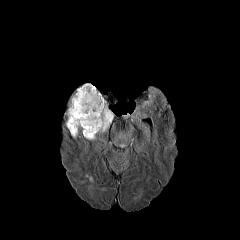
FLAIR magnetic resonance.
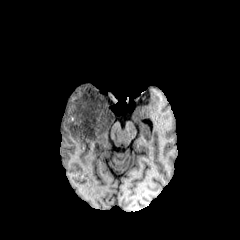
Same slice, T1-weighted MR.
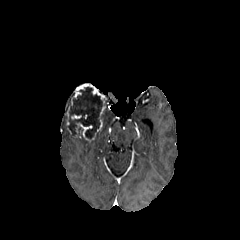
Post-contrast T1-weighted MR image of the same slice.
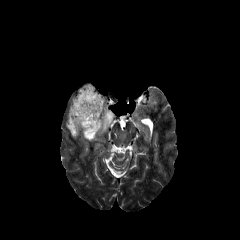
T2-weighted MR of the same slice.
2 non-enhancing tumor core regions are located at 65:87:102:138, 103:105:108:123. 2 edema regions are bounded by 99:111:113:134, 97:138:106:148. 2 enhancing tumor regions appear at 71:83:106:142, 66:107:72:134.